FLAIR MRI.
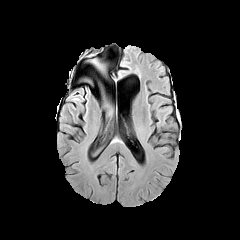
T1-weighted magnetic resonance.
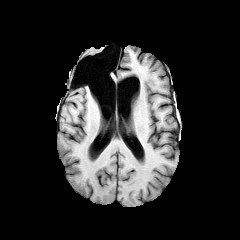
Post-contrast T1-weighted MR.
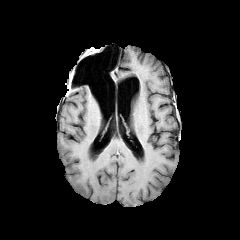
T2-weighted magnetic resonance.
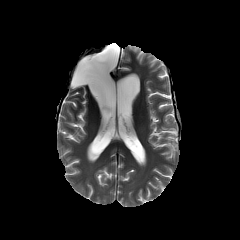
Brain; Image size 240x240
Edema: bounding box region(103, 99, 111, 113); region(87, 55, 102, 66).